CT slice 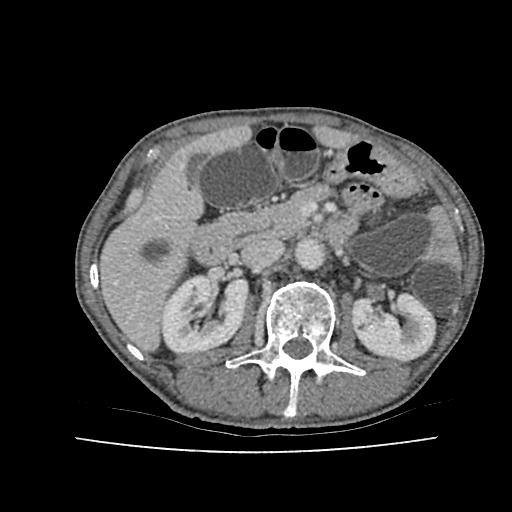

Kidney = x1=353, y1=294, x2=434, y2=359; x1=163, y1=276, x2=247, y2=351.
Liver = x1=196, y1=129, x2=247, y2=152; x1=322, y1=131, x2=349, y2=144; x1=101, y1=155, x2=200, y2=346.